Image size 240x240
FLAIR magnetic resonance.
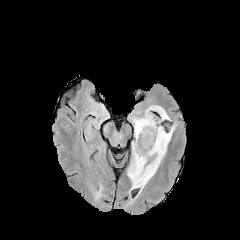
T1-weighted MR image.
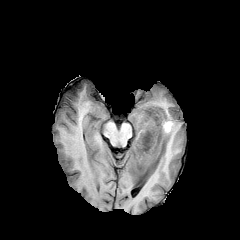
Post-contrast T1-weighted MR image.
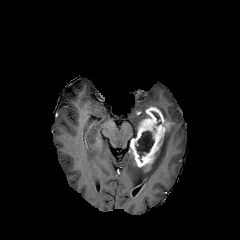
T2-weighted magnetic resonance.
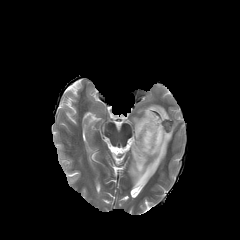
4 non-enhancing tumor core regions are bounded by {"x1": 154, "y1": 137, "x2": 163, "y2": 156}, {"x1": 150, "y1": 111, "x2": 161, "y2": 125}, {"x1": 141, "y1": 163, "x2": 151, "y2": 171}, {"x1": 135, "y1": 130, "x2": 154, "y2": 162}. 3 edema regions are bounded by {"x1": 129, "y1": 115, "x2": 140, "y2": 136}, {"x1": 127, "y1": 122, "x2": 177, "y2": 190}, {"x1": 145, "y1": 105, "x2": 171, "y2": 120}. The enhancing tumor appears at {"x1": 130, "y1": 107, "x2": 165, "y2": 167}.